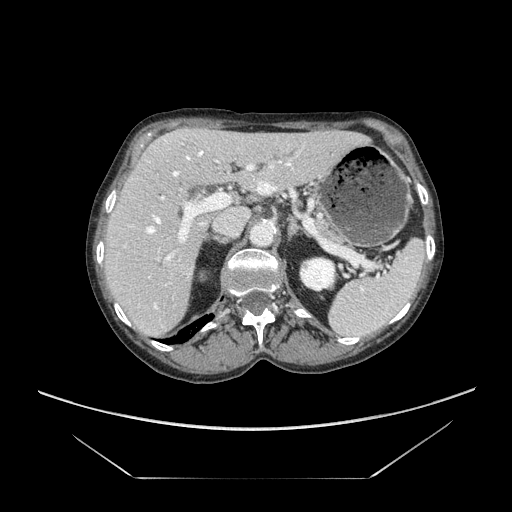 CT

pancreas: x1=313, y1=210, x2=349, y2=246